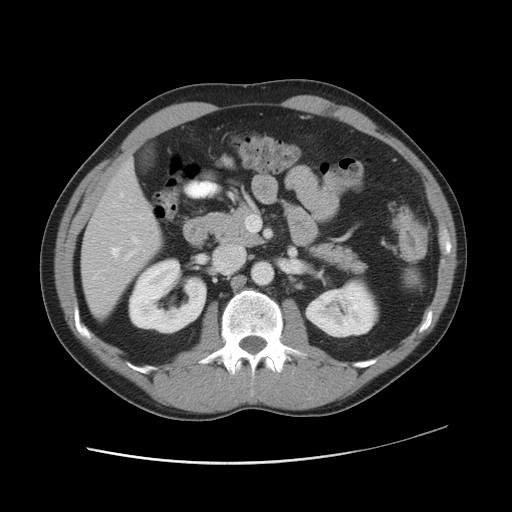 CT
Segmented structures:
• colon tumor: (left=392, top=212, right=426, bottom=260)